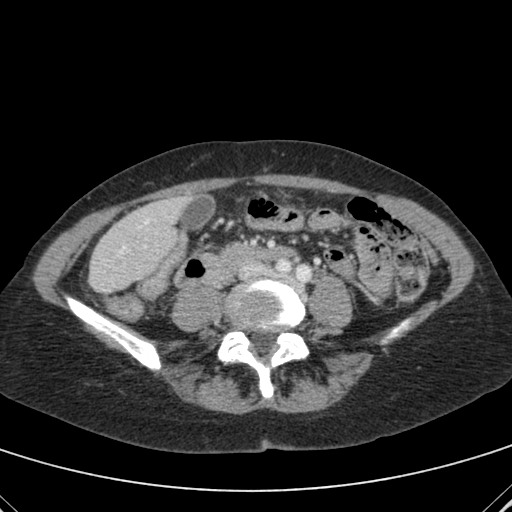

CT
{"liver": ["bbox(90, 197, 187, 291)"]}